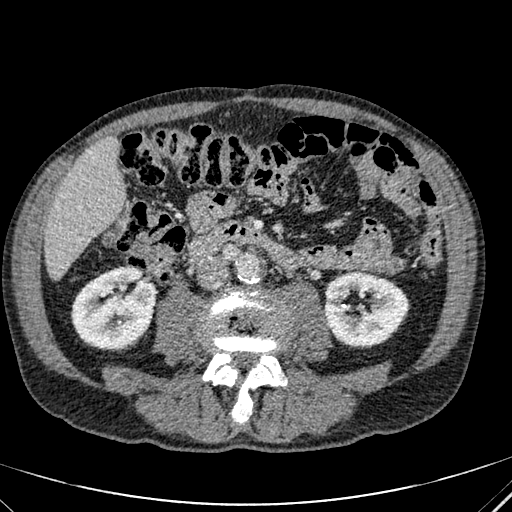
Image size 512x512; CT scan slice

<segmentation>
  <kidney>bbox(325, 273, 407, 345); bbox(73, 268, 154, 348)</kidney>
  <liver>bbox(46, 139, 123, 276)</liver>
</segmentation>